FLAIR MR image.
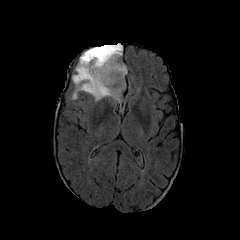
T1-weighted MR image.
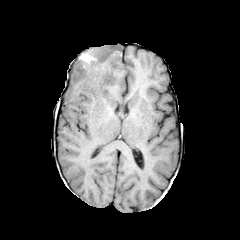
Post-contrast T1-weighted MR.
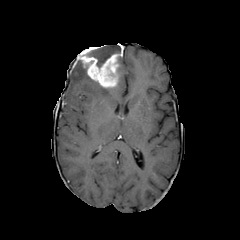
T2-weighted magnetic resonance.
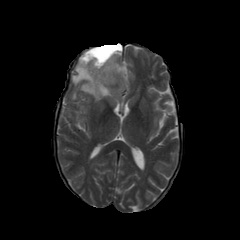
<segmentation>
  <non-enhancing_tumor_core>bbox(77, 64, 91, 79); bbox(90, 44, 121, 67)</non-enhancing_tumor_core>
  <enhancing_tumor>bbox(78, 46, 123, 87)</enhancing_tumor>
  <edema>bbox(72, 60, 127, 101)</edema>
</segmentation>